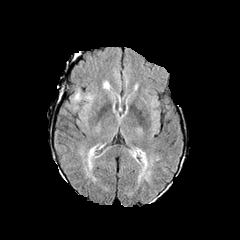
FLAIR MR.
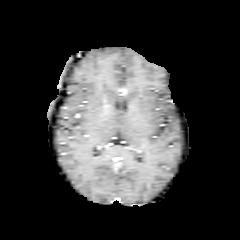
T1-weighted magnetic resonance.
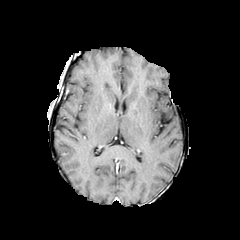
Post-contrast T1-weighted MR image of the same slice.
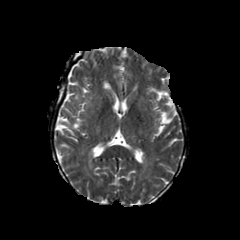
Same slice, T2-weighted MR.
<segmentation>
  <edema>rect(88, 148, 93, 168)</edema>
</segmentation>